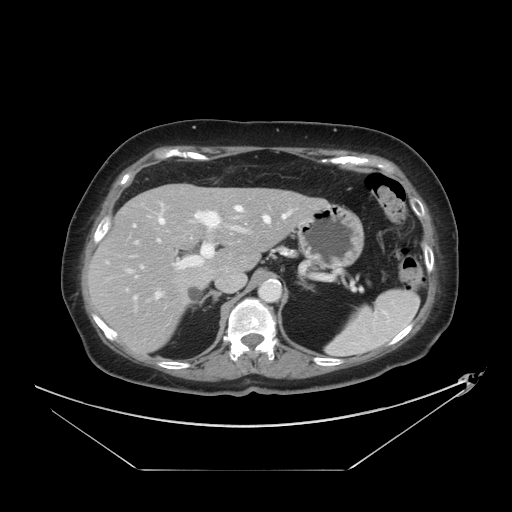

Computed tomography. 512x512 px. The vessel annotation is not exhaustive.
liver tumor: {"x1": 175, "y1": 265, "x2": 212, "y2": 299} | [15/18] hepatic vessel: {"x1": 234, "y1": 217, "x2": 237, "y2": 218}, {"x1": 230, "y1": 226, "x2": 245, "y2": 231}, {"x1": 263, "y1": 215, "x2": 270, "y2": 223}, {"x1": 157, "y1": 239, "x2": 160, "y2": 241}, {"x1": 195, "y1": 211, "x2": 219, "y2": 228}, {"x1": 140, "y1": 266, "x2": 143, "y2": 268}, {"x1": 282, "y1": 211, "x2": 291, "y2": 218}, {"x1": 135, "y1": 241, "x2": 137, "y2": 243}, {"x1": 176, "y1": 242, "x2": 214, "y2": 267}, {"x1": 158, "y1": 204, "x2": 164, "y2": 224}, {"x1": 134, "y1": 296, "x2": 136, "y2": 299}, {"x1": 127, "y1": 269, "x2": 132, "y2": 272}, {"x1": 106, "y1": 261, "x2": 108, "y2": 263}, {"x1": 235, "y1": 205, "x2": 242, "y2": 212}, {"x1": 155, "y1": 292, "x2": 162, "y2": 298}